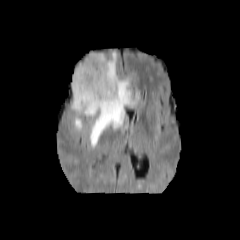
FLAIR MRI.
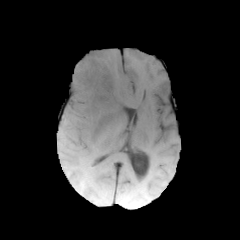
T1-weighted MR of the same slice.
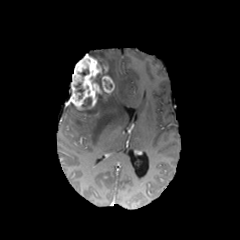
Same slice, post-contrast T1-weighted MR image.
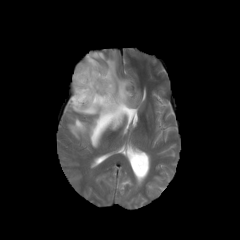
T2-weighted magnetic resonance.
240x240. Head.
Non-enhancing tumor core at 75,82,85,93; 88,51,115,90; 75,91,112,114; 82,98,91,108.
Edema at 90,51,140,147; 71,117,84,135.
Enhancing tumor at 101,75,115,94; 68,54,108,110.